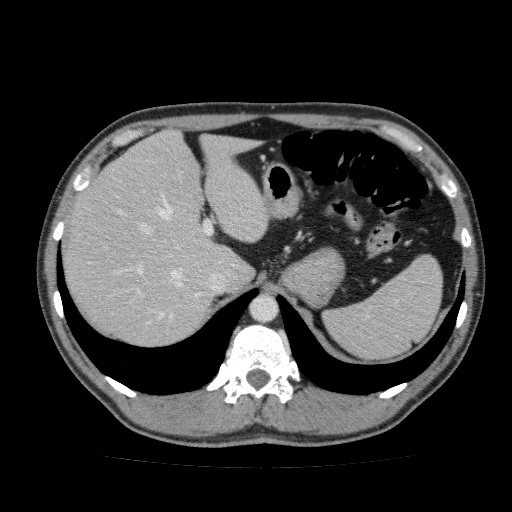

Computed tomography
Liver: bounding box region(64, 129, 267, 348).